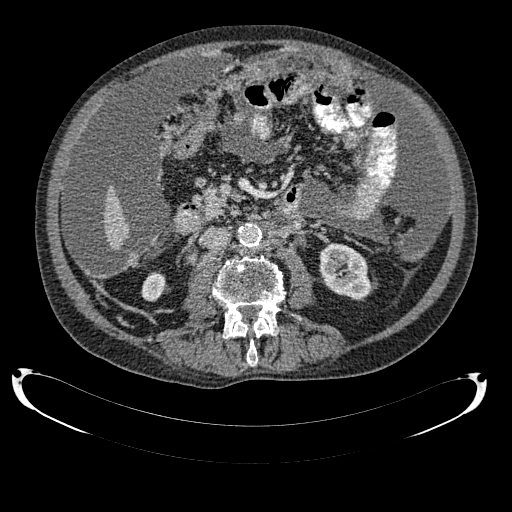

CT scan slice.

2 kidney regions are located at (left=142, top=273, right=164, bottom=300), (left=320, top=243, right=370, bottom=299). The liver is located at (left=104, top=186, right=128, bottom=250).